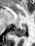 35x46. MR image. The posterior hippocampus is located at [12,25,26,36].